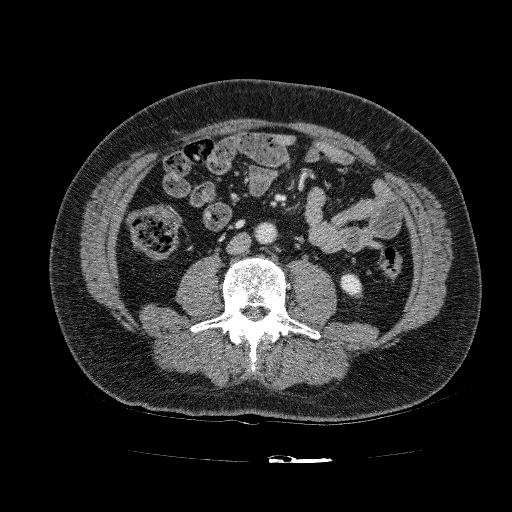 512x512 px; CT image
Kidney: box(341, 274, 360, 294).